CT image. Slice 10 of 34. Abdomen.
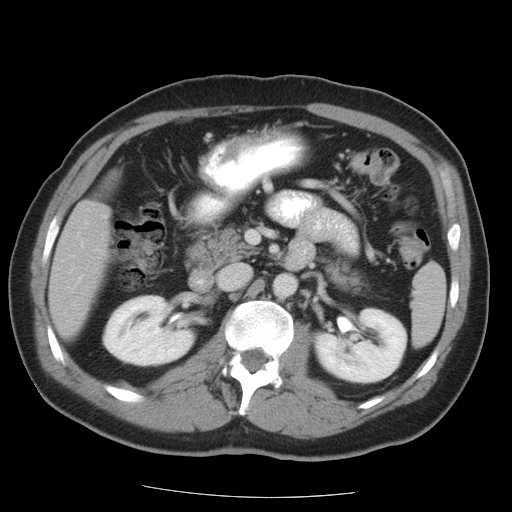

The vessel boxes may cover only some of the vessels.
Hepatic vessel = box(82, 242, 82, 246); box(103, 215, 106, 216).